CT scan slice. 512x512. 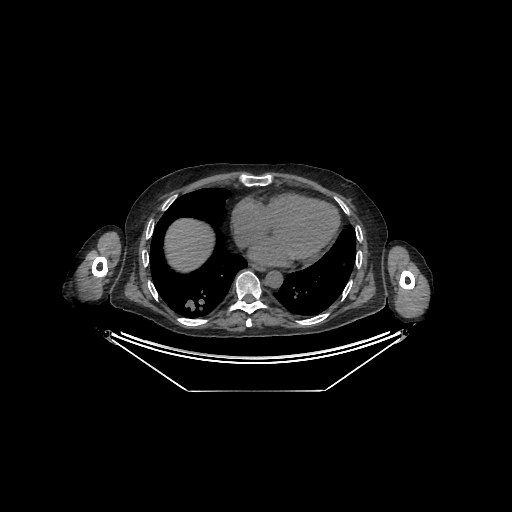

Liver = [165, 218, 214, 271].